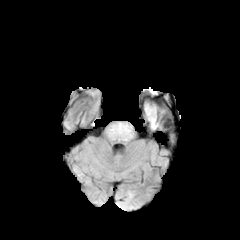
FLAIR MR image.
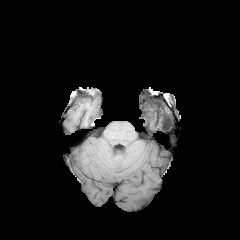
T1-weighted MRI.
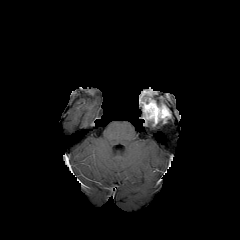
Post-contrast T1-weighted MR.
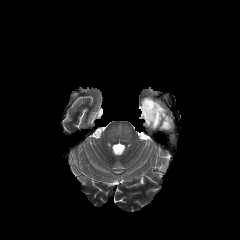
T2-weighted magnetic resonance.
Segmented structures:
- enhancing tumor: [143,100,167,125]
- edema: [150,116,170,129]